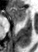 MRI slice

anterior_hippocampus:
  - left=8, top=7, right=26, bottom=22